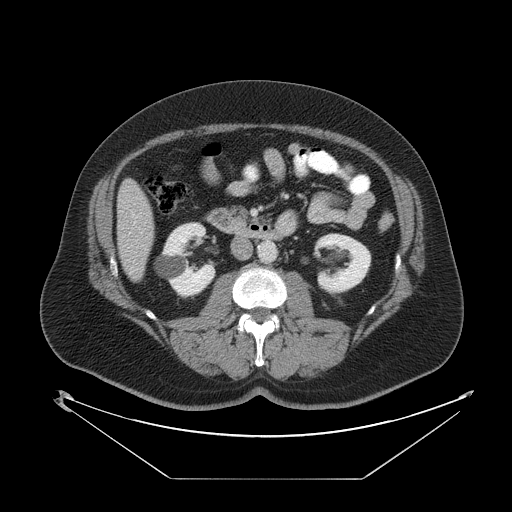 Image size 512x512; CT slice; Abdomen
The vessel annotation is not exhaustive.
* hepatic vessel: box(134, 217, 136, 223)